FLAIR MRI.
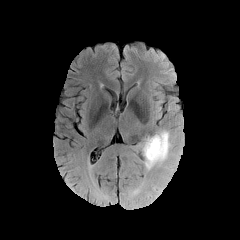
T1-weighted magnetic resonance.
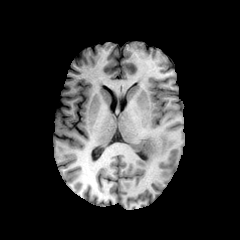
Post-contrast T1-weighted MR image.
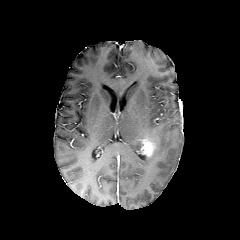
T2-weighted magnetic resonance.
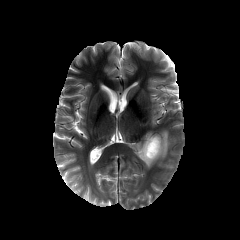
Brain
{"enhancing_tumor": ["(x1=141, y1=139, x2=155, y2=157)"], "edema": ["(x1=143, y1=130, x2=172, y2=170)"]}